CT image; Abdomen; Slice index 77; 512x512
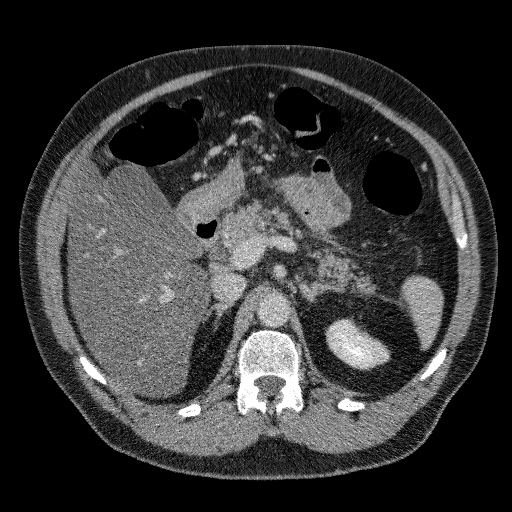
Liver at [68, 162, 211, 396].
Kidney at [328, 320, 387, 366].